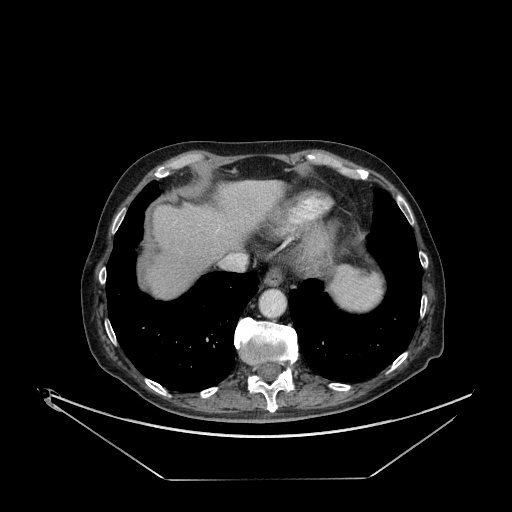
CT slice. The liver is at 147, 181, 282, 298.